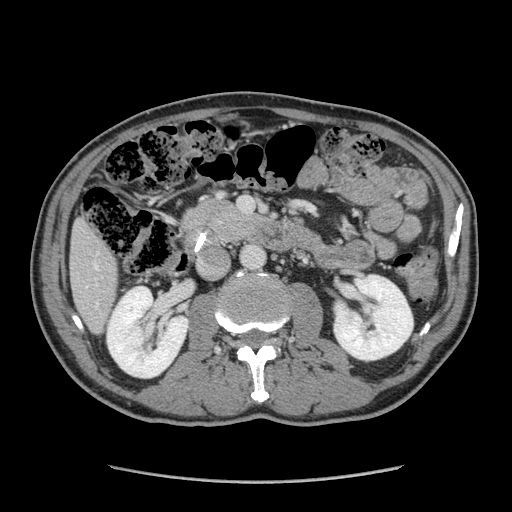 Computed tomography
Pancreas = l=181, t=197, r=262, b=246.